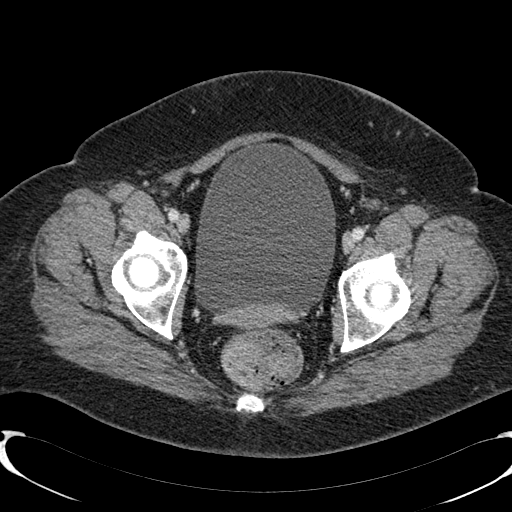 512x512 px. CT.
Urinary bladder at bbox=[195, 143, 335, 310].